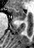
MR
Annotated regions:
- anterior hippocampus: box(8, 7, 25, 19)